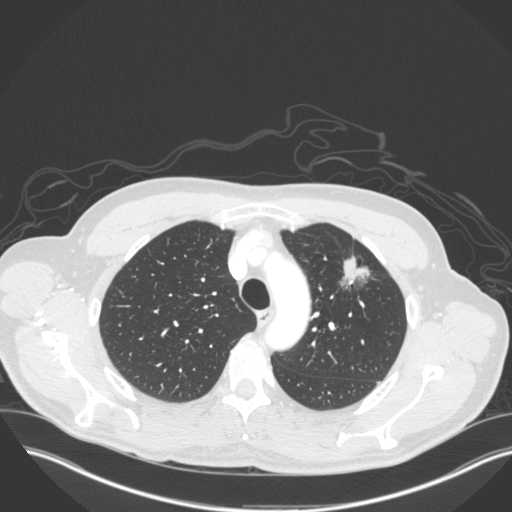
CT scan slice | Chest
The lung tumor is bounded by box(337, 253, 371, 292).